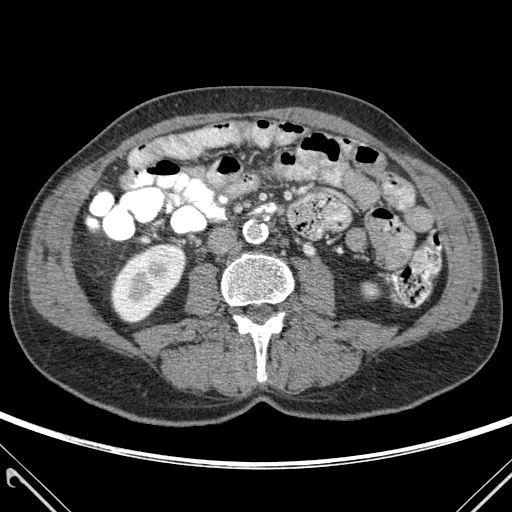 Abdomen. Computed tomography. 512x512.
Kidney — [113,245,184,321].
Bone — [233,313,284,381], [221,254,293,305].